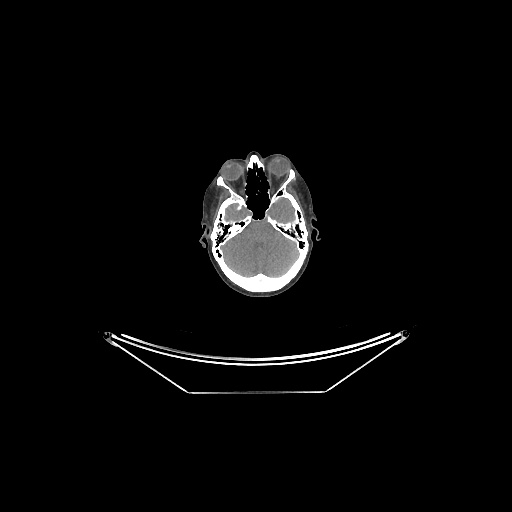 Brain, CT slice
Brain at <box>220,197,299,277</box>.